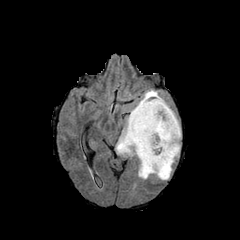
FLAIR MR image.
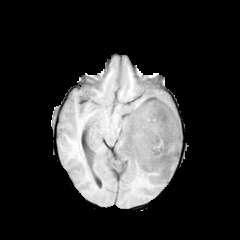
T1-weighted MRI of the same slice.
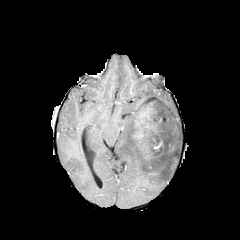
Post-contrast T1-weighted MR of the same slice.
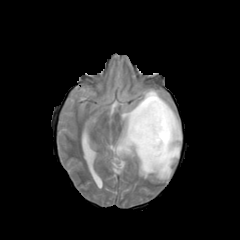
T2-weighted MR image.
Image size 240x240, Head
Edema — <bbox>115, 89, 181, 179</bbox>.
Enhancing tumor — <bbox>134, 105, 152, 125</bbox>, <bbox>134, 123, 154, 140</bbox>.
Non-enhancing tumor core — <bbox>132, 94, 178, 159</bbox>.